Slice 113/155.
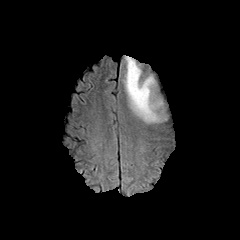
FLAIR MR.
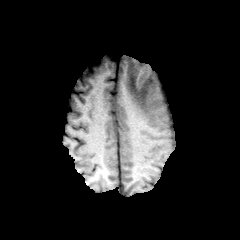
T1-weighted MR.
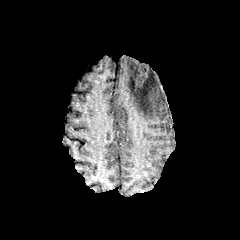
Same slice, post-contrast T1-weighted MR image.
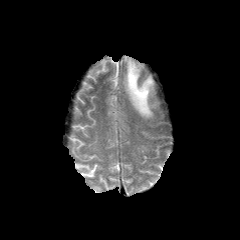
T2-weighted MR image.
edema:
  - region(123, 55, 161, 121)